CT slice; Field of view 409x409 mm 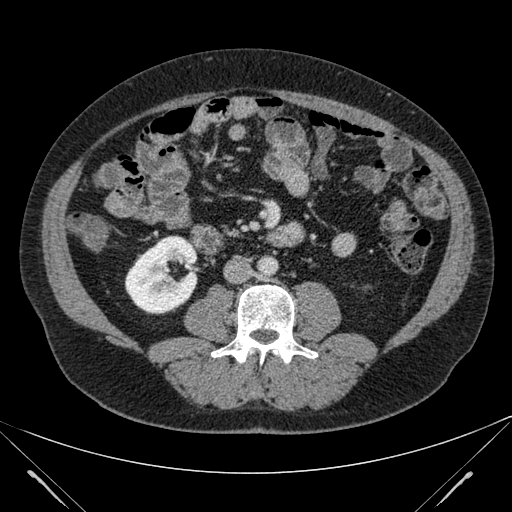 {
  "kidney": [
    "126:236:196:312"
  ]
}